Slice 15 of 67 | CT slice | Abdomen | 512x512

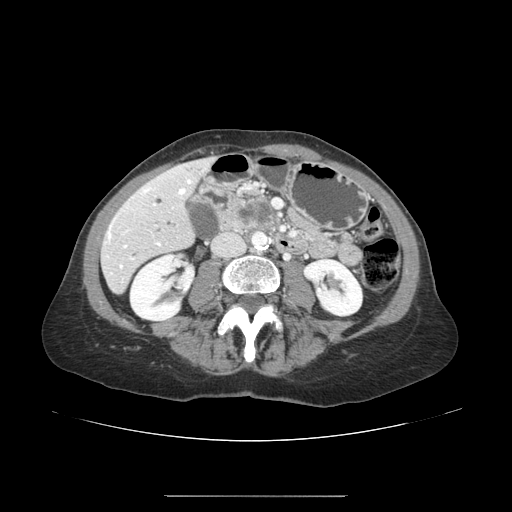

Annotated regions:
- pancreas: bbox(243, 201, 276, 228)
- pancreatic tumor: bbox(237, 199, 271, 223)